CT slice. Slice index 26. Field of view 385x385 mm. 512x512.

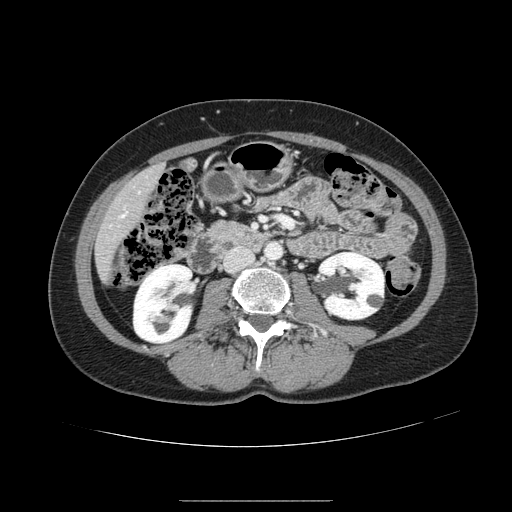 Pancreatic tumor at x1=220, y1=241, x2=232, y2=250.
Pancreas at x1=206, y1=220, x2=267, y2=258.